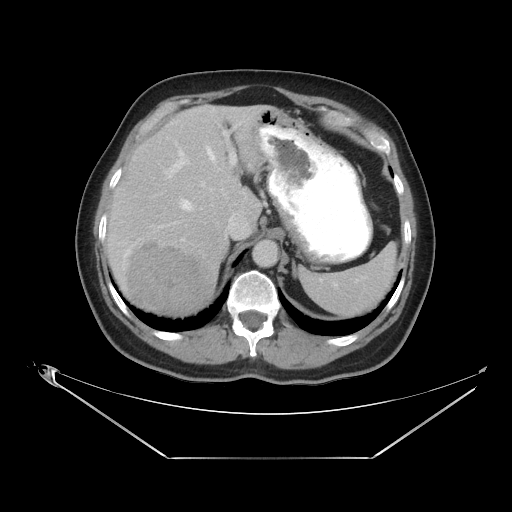
CT slice
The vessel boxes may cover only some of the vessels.
{
  "hepatic_vessel": [
    "x1=170, y1=220, x2=185, y2=226",
    "x1=180, y1=201, x2=195, y2=211",
    "x1=166, y1=153, x2=188, y2=178",
    "x1=230, y1=150, x2=235, y2=162",
    "x1=234, y1=114, x2=249, y2=127",
    "x1=222, y1=131, x2=228, y2=141"
  ],
  "liver_tumor": [
    "x1=125, y1=238, x2=216, y2=316"
  ]
}